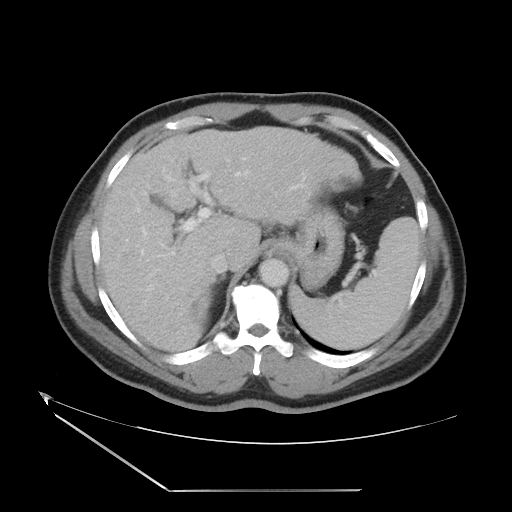 CT scan slice; Abdomen

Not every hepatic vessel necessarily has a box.
The top 15 hepatic vessel regions (of 20) appear at [x1=243, y1=157, x2=247, y2=159], [x1=143, y1=192, x2=146, y2=194], [x1=205, y1=194, x2=209, y2=201], [x1=147, y1=285, x2=152, y2=290], [x1=289, y1=184, x2=303, y2=190], [x1=150, y1=272, x2=154, y2=276], [x1=212, y1=255, x2=224, y2=271], [x1=136, y1=209, x2=140, y2=211], [x1=159, y1=240, x2=174, y2=256], [x1=199, y1=172, x2=209, y2=179], [x1=141, y1=227, x2=146, y2=236], [x1=140, y1=249, x2=143, y2=254], [x1=235, y1=170, x2=248, y2=176], [x1=183, y1=209, x2=209, y2=230], [x1=191, y1=182, x2=195, y2=191].